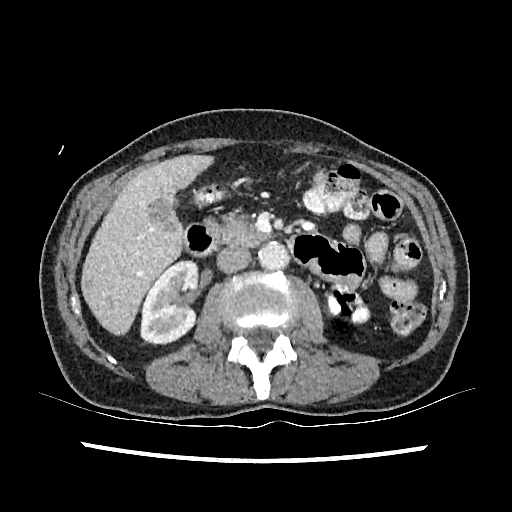
CT image

The kidney lies within 141:260:203:343. The liver is bounded by 84:155:210:332. 2 liver lesion regions appear at 167:222:173:231, 149:197:171:222.